Brain | Slice index 92 | Image width 240 mm
FLAIR magnetic resonance.
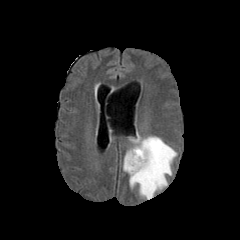
T1-weighted magnetic resonance.
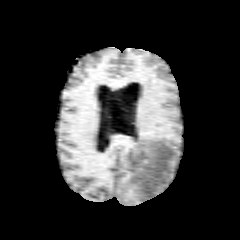
Post-contrast T1-weighted MR.
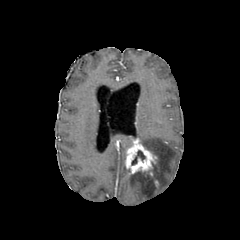
T2-weighted MR image.
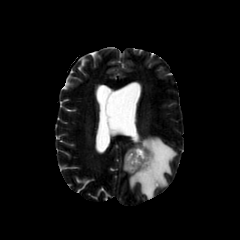
non-enhancing tumor core: bbox=[137, 163, 158, 183]; bbox=[132, 150, 145, 164] | enhancing tumor: bbox=[125, 137, 156, 174] | edema: bbox=[129, 134, 177, 199]